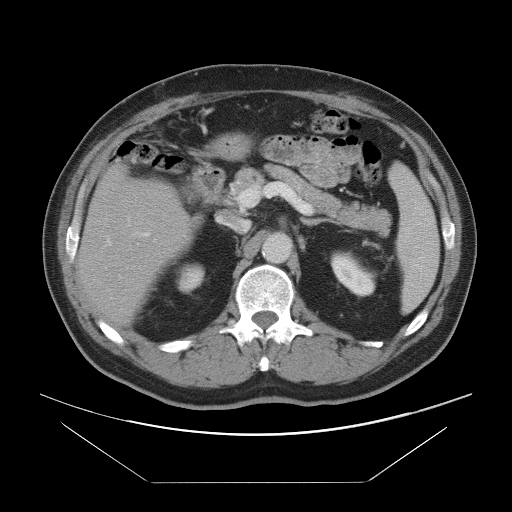

CT image

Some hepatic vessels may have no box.
Hepatic vessel — rect(139, 233, 148, 235); rect(128, 222, 129, 225).